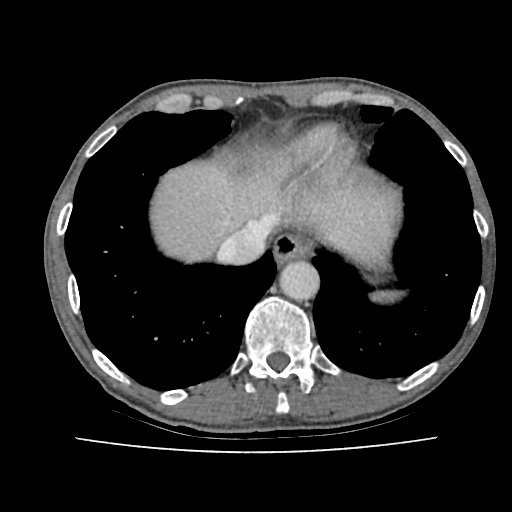

CT image. 512x512.
The liver appears at bbox(150, 137, 395, 262).